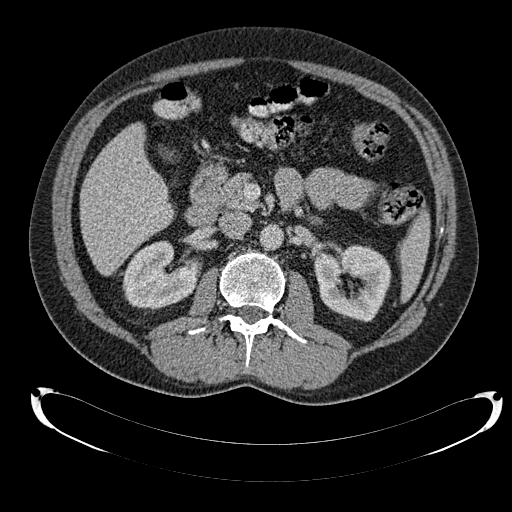 Abdomen; CT scan slice
2 kidney regions appear at x1=315, y1=246, x2=390, y2=321; x1=123, y1=241, x2=197, y2=308. The liver is at x1=80, y1=123, x2=172, y2=274.